CT slice, Image size 512x512
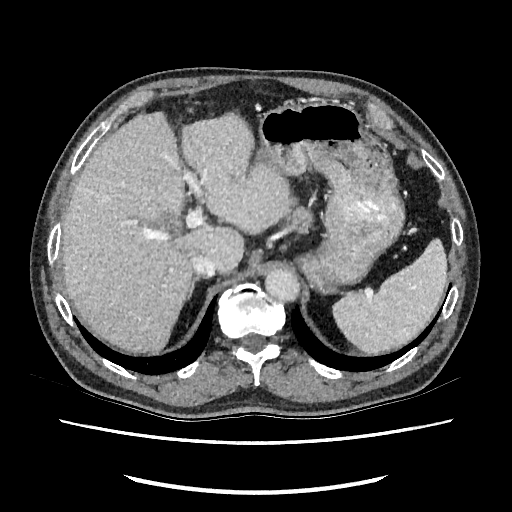

• liver: [62, 113, 242, 350], [182, 115, 288, 231]